Slice index 26 | Magnetic resonance
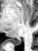 The posterior hippocampus lies within (left=13, top=39, right=20, bottom=45).